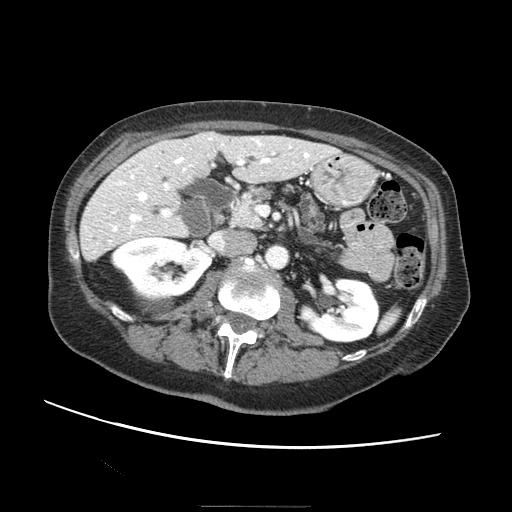

Computed tomography
Pancreatic tumor at (left=233, top=197, right=253, bottom=224).
Pancreas at (left=229, top=186, right=274, bottom=230), (left=287, top=189, right=337, bottom=257).